CT slice | Slice 85/134

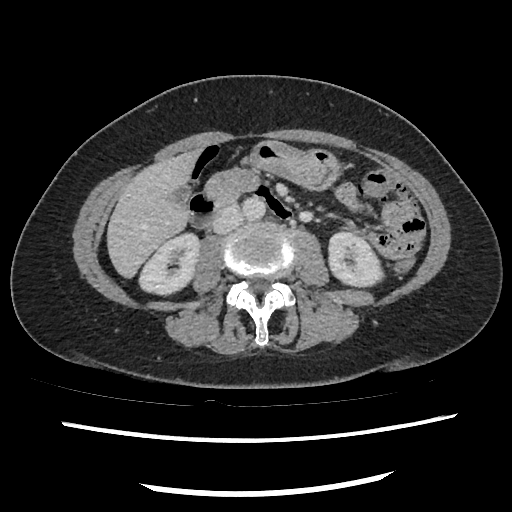
<segmentation>
  <pancreas>left=208, top=169, right=259, bottom=206</pancreas>
</segmentation>